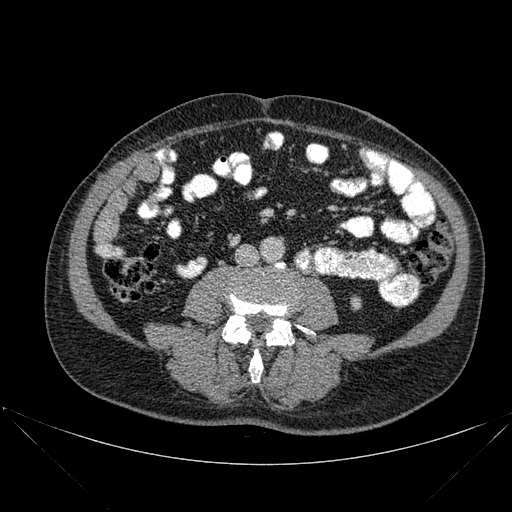
512x512 px. CT. Abdomen.
• bone: region(296, 325, 313, 334); region(249, 349, 262, 382); region(222, 263, 294, 345)
• kidney: region(352, 298, 359, 308)